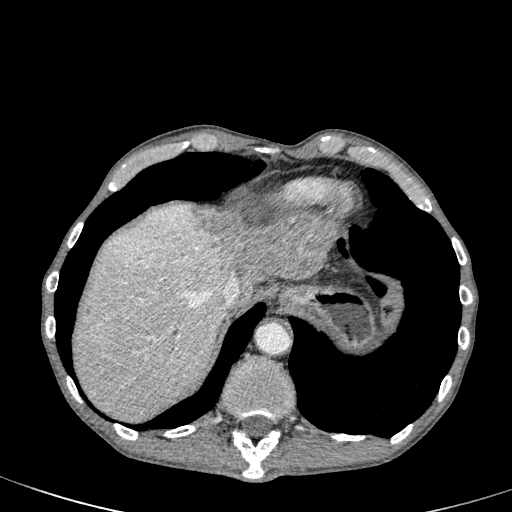

Computed tomography, Liver
liver_lesion:
  - <bbox>192, 207, 333, 283</bbox>
liver:
  - <bbox>75, 203, 259, 421</bbox>
  - <bbox>299, 213, 334, 228</bbox>
  - <bbox>246, 213, 257, 220</bbox>